CT. Slice index 83.
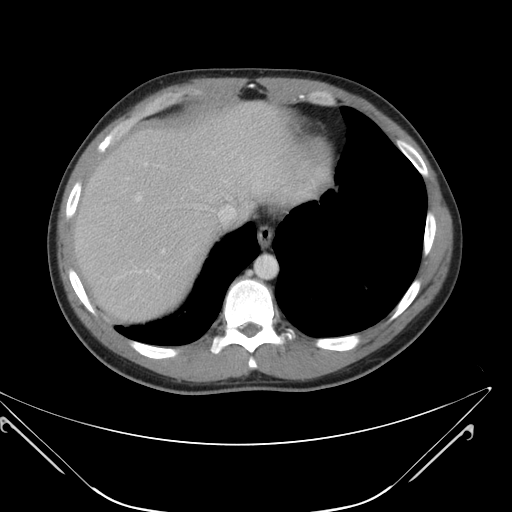

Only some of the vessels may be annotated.
Hepatic vessel: l=147, t=270, r=148, b=271; l=162, t=249, r=164, b=251; l=131, t=269, r=140, b=272; l=136, t=195, r=140, b=200; l=218, t=205, r=235, b=221; l=144, t=163, r=147, b=165.